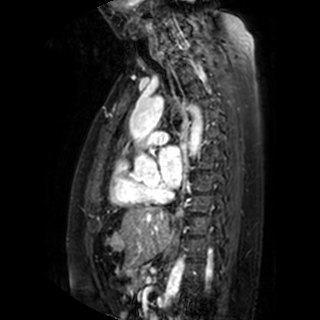 Cardiac | MRI slice

The left atrium is located at left=159, top=146, right=182, bottom=187.